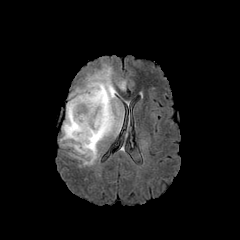
FLAIR magnetic resonance.
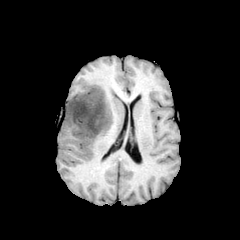
T1-weighted magnetic resonance.
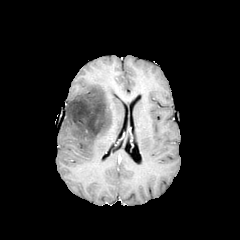
Same slice, post-contrast T1-weighted magnetic resonance.
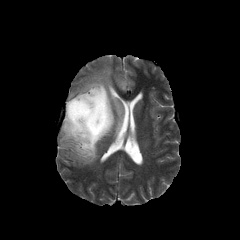
Same slice, T2-weighted magnetic resonance.
Non-enhancing tumor core at 67,88,110,139.
Edema at 60,67,123,163.